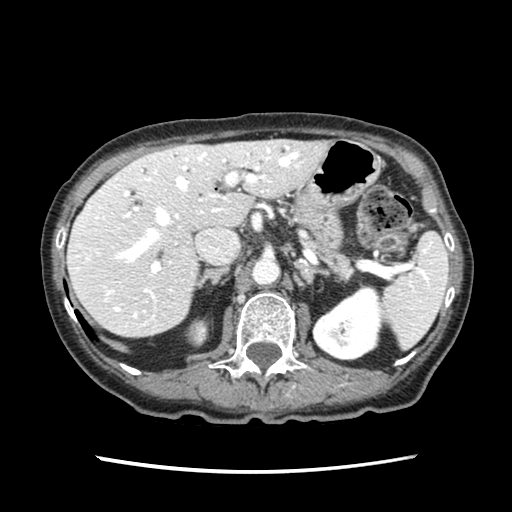 Computed tomography, Abdomen, 512x512
Findings:
- pancreas: l=309, t=242, r=352, b=276